CT slice

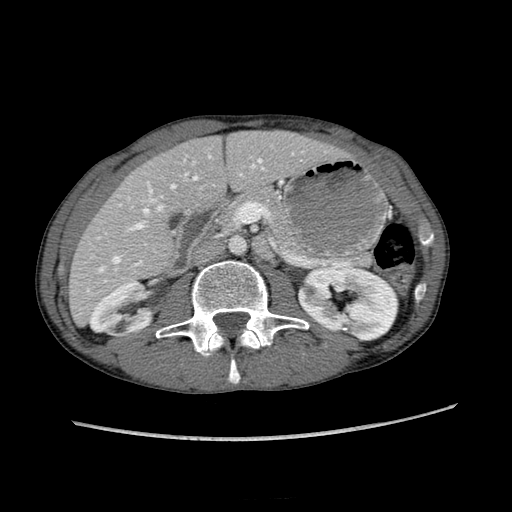 2 kidney regions are bounded by x1=90 y1=282 x2=150 y2=332, x1=299 y1=265 x2=396 y2=339. The liver is located at x1=64 y1=131 x2=346 y2=323.